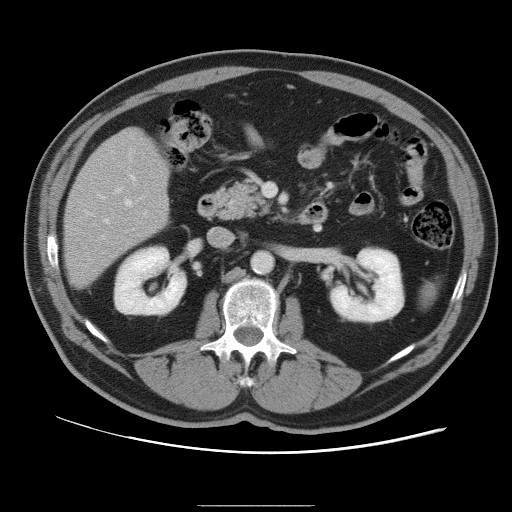
Abdomen. 512x512 px. CT image.
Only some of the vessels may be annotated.
Hepatic vessel at 116:187:121:192, 104:219:108:222, 98:194:104:198, 85:210:92:215, 102:235:104:238, 125:200:132:205, 130:175:135:184, 139:196:142:199, 144:212:146:214.